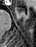

MR

anterior hippocampus: <box>18,7,25,12</box>